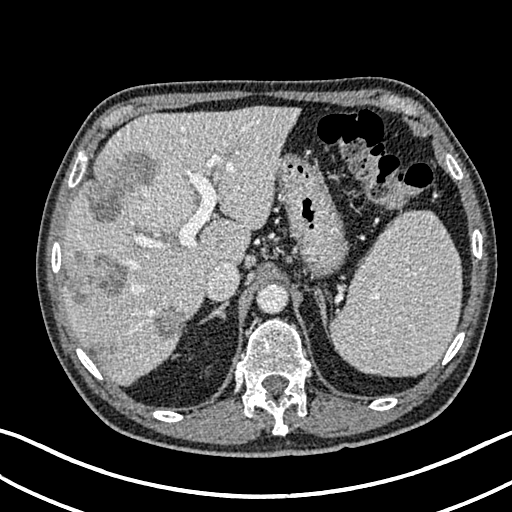
Abdomen | 512x512 | CT scan slice

* hepatic lesion: rect(86, 154, 159, 222); rect(68, 250, 129, 304); rect(153, 306, 185, 339); rect(93, 340, 113, 360)
* liver: rect(64, 107, 298, 380)